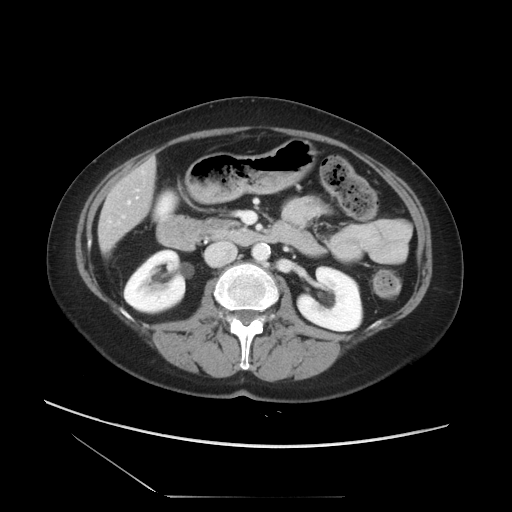 CT scan slice, Abdomen

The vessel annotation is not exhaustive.
4 hepatic vessel regions appear at {"x1": 108, "y1": 220, "x2": 110, "y2": 223}, {"x1": 136, "y1": 190, "x2": 138, "y2": 191}, {"x1": 127, "y1": 201, "x2": 129, "y2": 203}, {"x1": 141, "y1": 171, "x2": 144, "y2": 174}.